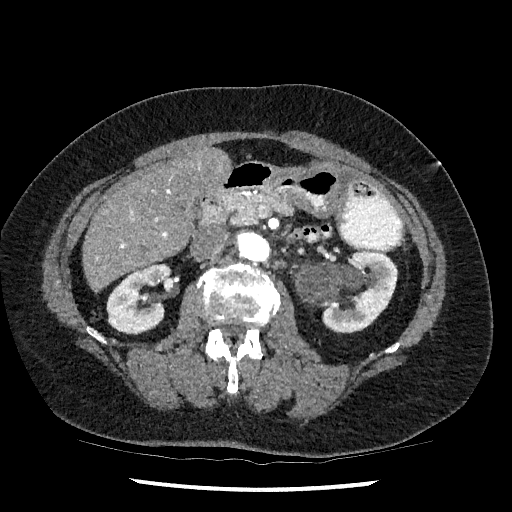

Abdomen, CT scan slice

{"liver": ["82:148:230:291", "313:164:338:171"], "kidney": ["323:251:396:332", "107:265:176:333"]}